FLAIR MR image.
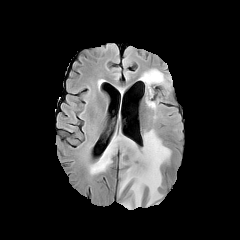
T1-weighted magnetic resonance.
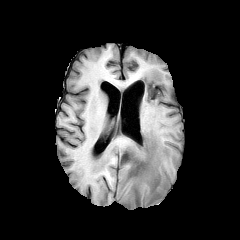
Post-contrast T1-weighted MRI.
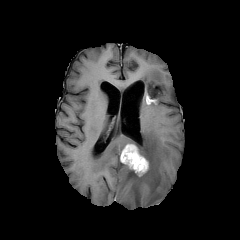
T2-weighted magnetic resonance.
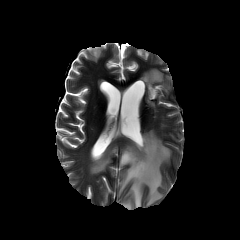
Brain.
4 edema regions appear at 146:96:155:107, 119:129:171:209, 90:132:135:173, 140:69:163:85. The enhancing tumor is bounded by 120:144:148:175. The non-enhancing tumor core is located at 127:154:150:177.